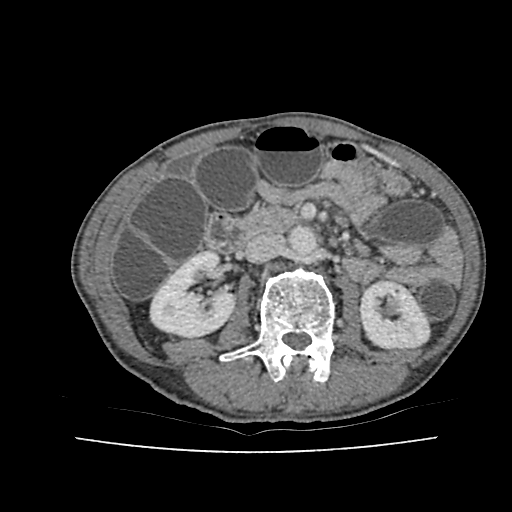 Abdomen; 512x512 px; CT
<segmentation>
  <kidney>[151,252,233,336], [361,282,428,347]</kidney>
</segmentation>